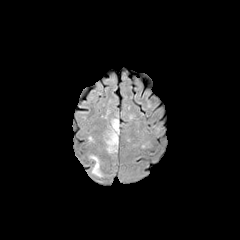
FLAIR MR image.
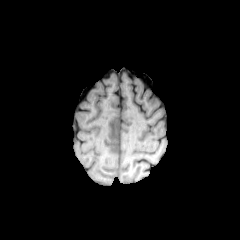
Same slice, T1-weighted MR image.
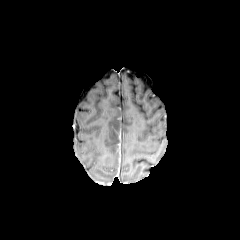
Same slice, post-contrast T1-weighted MR image.
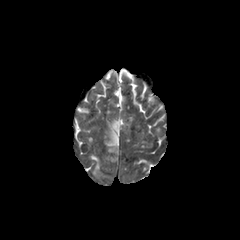
T2-weighted magnetic resonance of the same slice.
Edema = (left=105, top=119, right=119, bottom=152), (left=90, top=155, right=101, bottom=176).